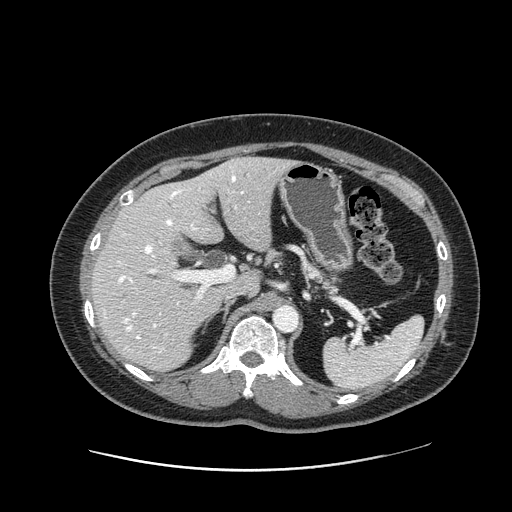
CT image, 512x512 px
Pancreas = 307 264 337 292.